CT slice. Slice 550 of 908.

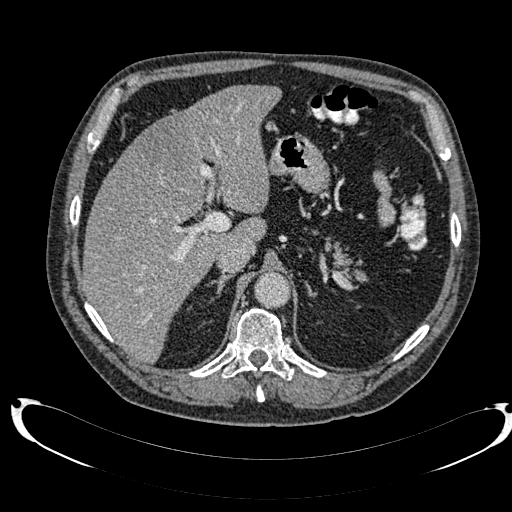 Focal liver lesion = [136, 117, 192, 174].
Liver = [81, 85, 281, 363].